Slice 120 of 155
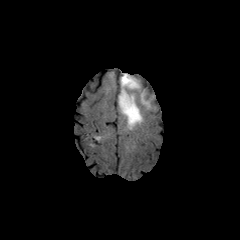
FLAIR MR image.
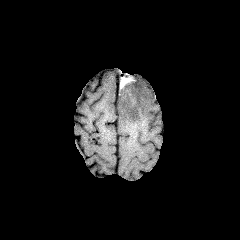
T1-weighted MR image of the same slice.
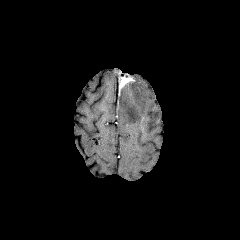
Post-contrast T1-weighted magnetic resonance.
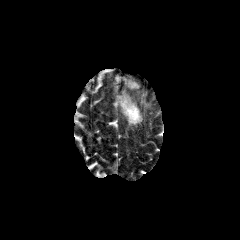
T2-weighted MR.
Enhancing tumor = bbox=[119, 77, 131, 86].
Edema = bbox=[118, 74, 151, 129].